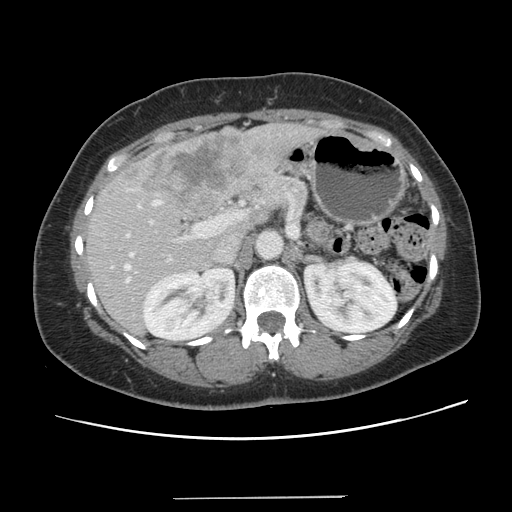 Computed tomography
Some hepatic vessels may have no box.
hepatic vessel: <bbox>127, 234, 129, 236</bbox>, <bbox>191, 222, 207, 237</bbox>, <bbox>241, 202, 243, 203</bbox>, <bbox>125, 264, 130, 269</bbox>, <bbox>150, 221, 152, 223</bbox>, <bbox>212, 211, 242, 228</bbox>, <bbox>153, 200, 161, 205</bbox>, <bbox>130, 253, 132, 256</bbox>, <bbox>126, 277, 130, 282</bbox>, <bbox>138, 204, 140, 207</bbox> | liver tumor: <bbox>127, 132, 259, 203</bbox>